Pelvis. CT image. 512x512 px. Slice index 146. Field of view 344x344 mm.

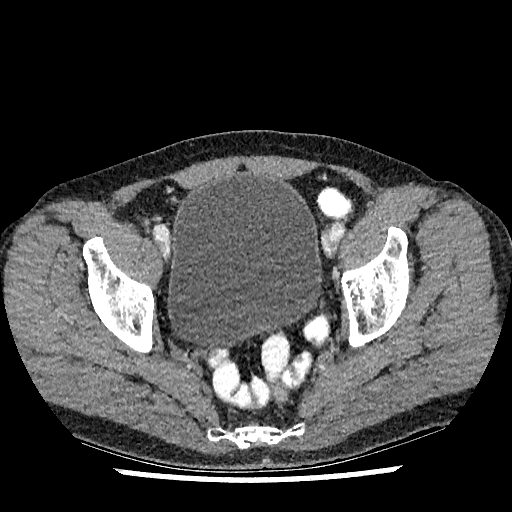 Urinary bladder: bounding box left=168, top=175, right=321, bottom=349.